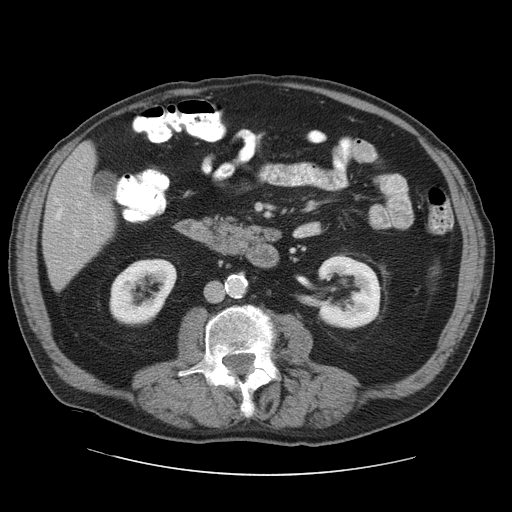

Computed tomography, Liver, Image size 512x512
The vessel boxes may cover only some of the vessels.
hepatic_vessel:
  - (left=56, top=209, right=61, bottom=219)